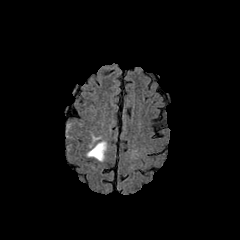
FLAIR MRI.
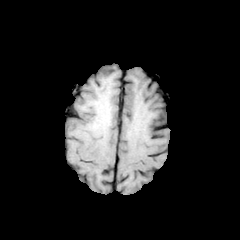
T1-weighted MR image.
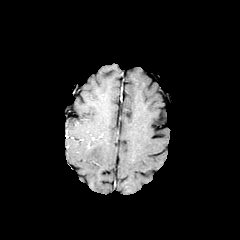
Same slice, post-contrast T1-weighted MRI.
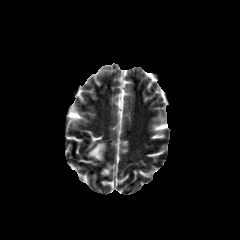
T2-weighted MR.
240x240.
- edema: x1=86, y1=132, x2=107, y2=161